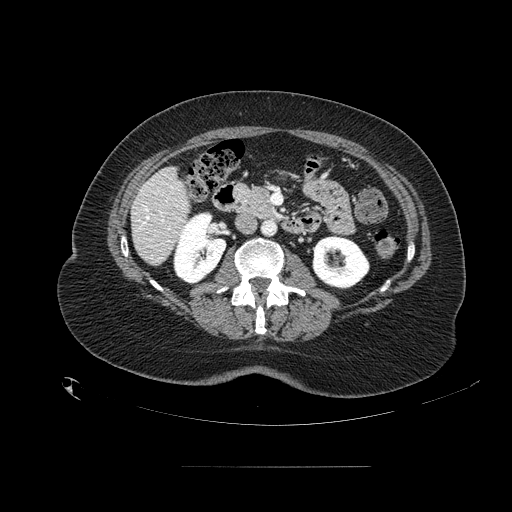 Computed tomography

The pancreas lies within {"x1": 235, "y1": 182, "x2": 274, "y2": 219}.